FLAIR MR.
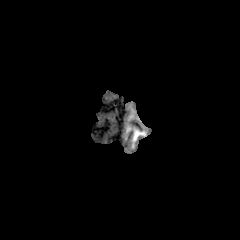
T1-weighted MRI.
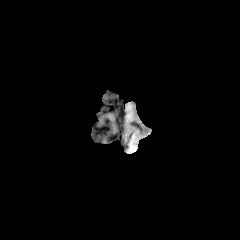
Post-contrast T1-weighted MRI.
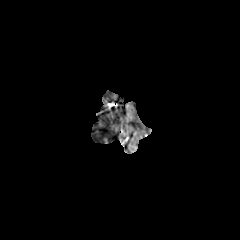
T2-weighted magnetic resonance.
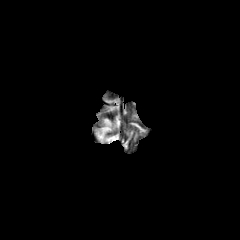
Edema = rect(126, 106, 148, 148).